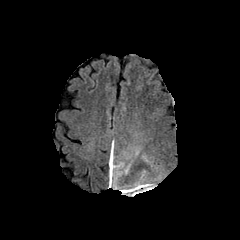
FLAIR MR image.
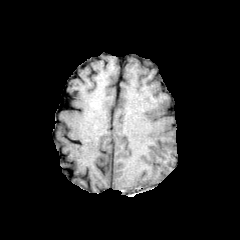
T1-weighted MR image of the same slice.
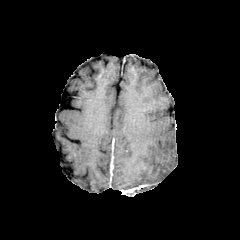
Post-contrast T1-weighted magnetic resonance.
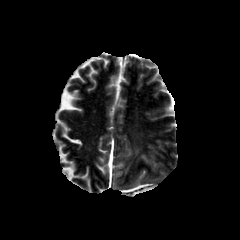
T2-weighted MRI.
Head
Enhancing tumor at box(122, 188, 135, 193).
Edema at box(109, 146, 122, 187); box(120, 176, 153, 190).